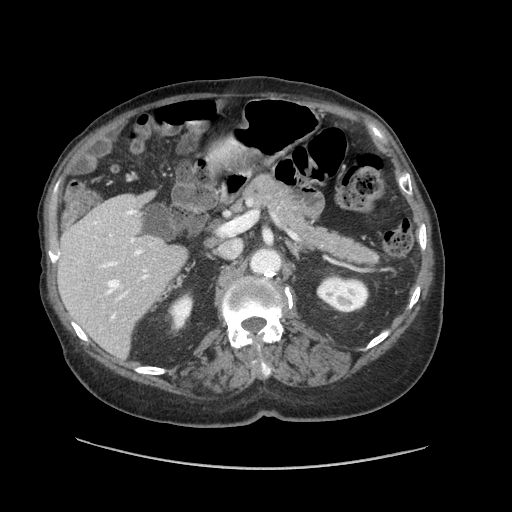 CT slice; 512x512; Abdomen
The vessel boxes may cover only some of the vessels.
hepatic vessel: left=226, top=241, right=240, bottom=256; left=108, top=280, right=119, bottom=291; left=219, top=225, right=228, bottom=234